Hippocampus | 33x47 | Magnetic resonance | Image width 33 mm
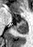 Anterior hippocampus: bounding box <bbox>19, 19, 25, 22</bbox>.
Posterior hippocampus: bounding box <bbox>14, 23, 27, 34</bbox>.